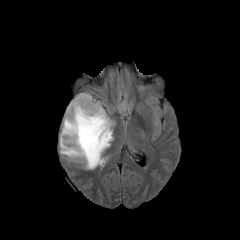
FLAIR magnetic resonance.
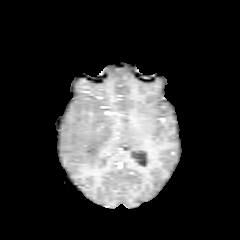
T1-weighted MR image of the same slice.
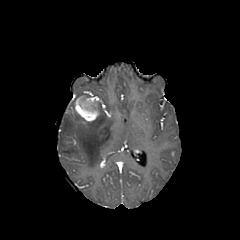
Post-contrast T1-weighted magnetic resonance of the same slice.
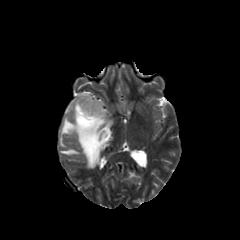
Same slice, T2-weighted MRI.
<segmentation>
  <edema>{"x1": 60, "y1": 103, "x2": 113, "y2": 168}</edema>
  <enhancing_tumor>{"x1": 70, "y1": 96, "x2": 99, "y2": 120}</enhancing_tumor>
</segmentation>